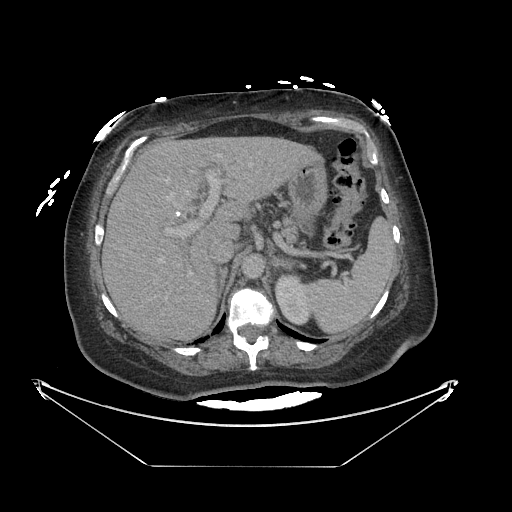
CT image, Image size 512x512

The pancreas appears at [x1=284, y1=216, x2=298, y2=242].